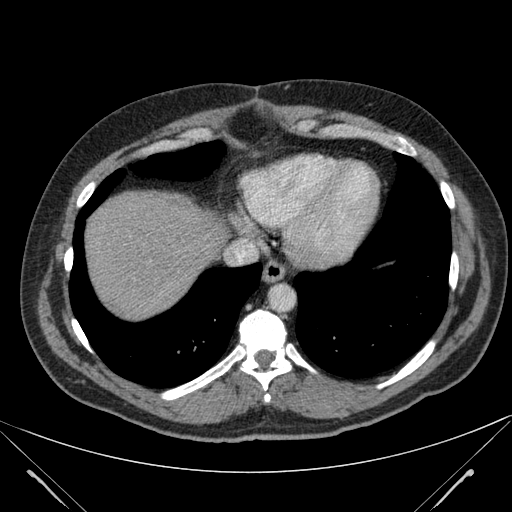
512x512 | CT slice | Liver
The liver appears at box(85, 191, 228, 320).